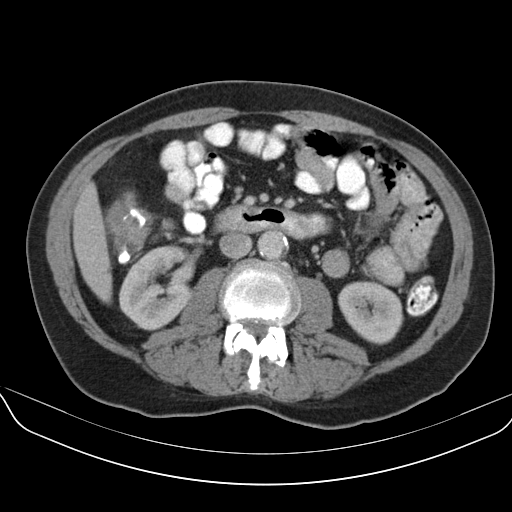
CT image; 512x512 px

<segmentation>
  <colon_tumor>(106, 194, 149, 246)</colon_tumor>
</segmentation>